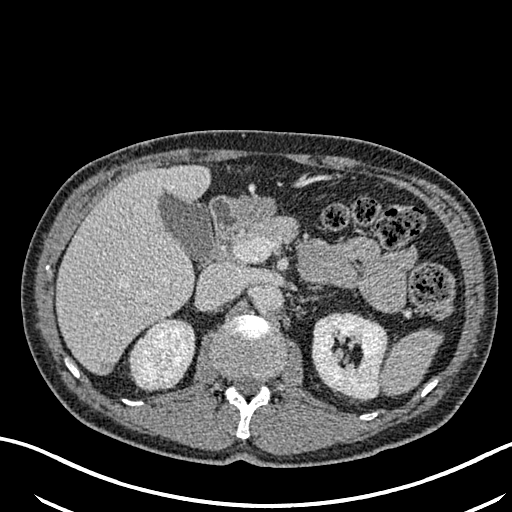

Image size 512x512 | CT scan slice

Kidney: (130, 321, 193, 387), (313, 314, 386, 394).
Hepatic lesion: (99, 362, 113, 373).
Liver: (56, 167, 209, 372).